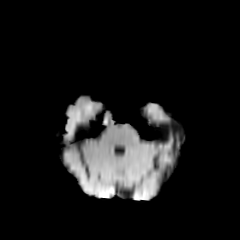
FLAIR MR.
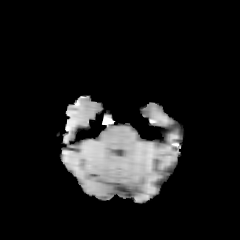
T1-weighted MR image of the same slice.
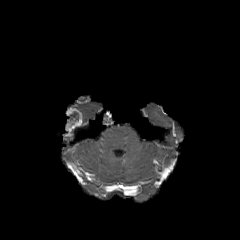
Same slice, post-contrast T1-weighted MR image.
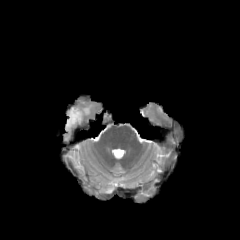
T2-weighted magnetic resonance.
Brain
{"non-enhancing_tumor_core": ["69,111,78,120"], "enhancing_tumor": ["65,107,82,135"]}